Brain. Slice index 89.
FLAIR MRI.
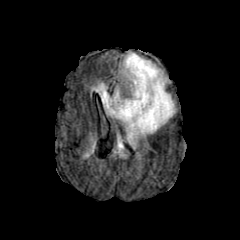
T1-weighted MR.
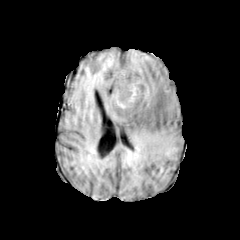
Post-contrast T1-weighted magnetic resonance.
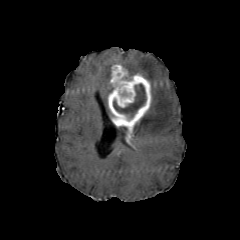
T2-weighted MR.
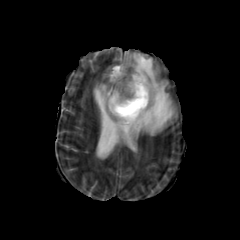
Enhancing tumor: x1=107 y1=64 x2=151 y2=128.
Non-enhancing tumor core: x1=113 y1=83 x2=146 y2=117.
Edema: x1=93 y1=83 x2=113 y2=116, x1=117 y1=135 x2=123 y2=149, x1=123 y1=51 x2=175 y2=137.